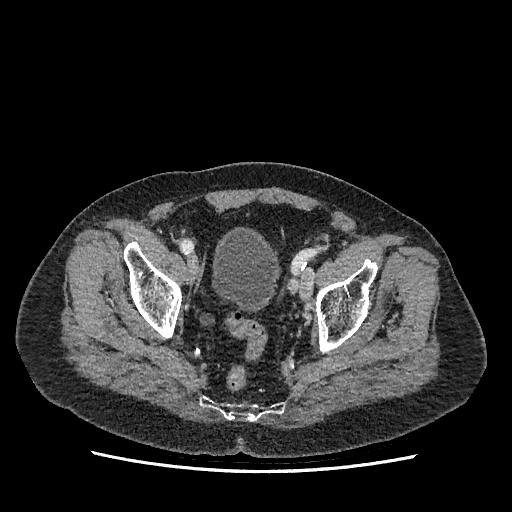

512x512, CT, Lower abdomen
* urinary bladder: [212, 231, 276, 311]